Pelvis, CT image, Slice index 97
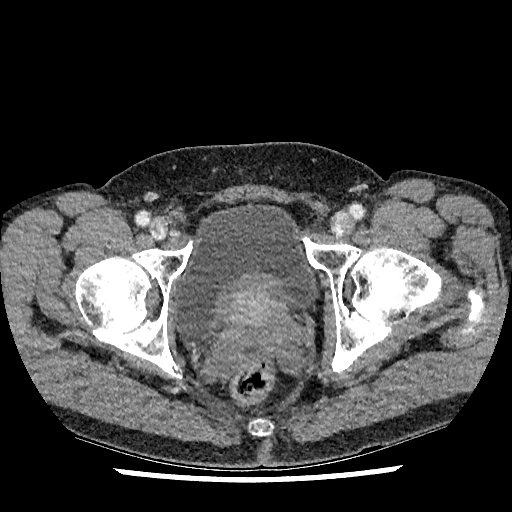
The urinary bladder is bounded by {"x1": 175, "y1": 205, "x2": 317, "y2": 342}.